CT | Slice 22/77

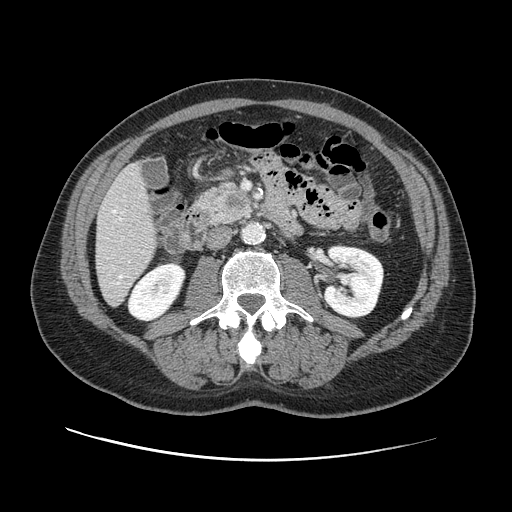

The pancreatic tumor is at (224, 192, 249, 210). The pancreas is bounded by (200, 181, 252, 225).